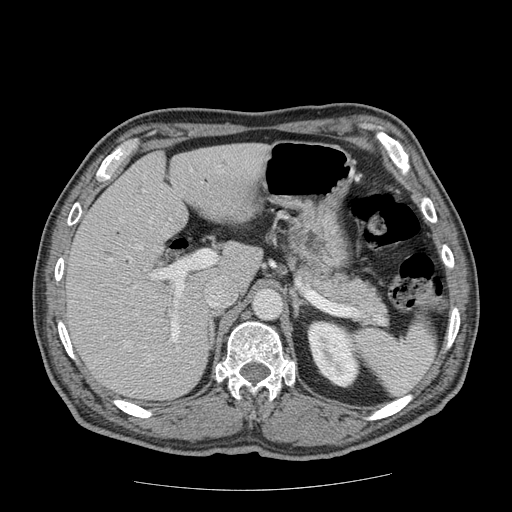
512x512, CT

Segmented structures:
- pancreas: (285,239,389,327)